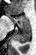
MR image; 36x55; Hippocampus
posterior_hippocampus:
  - [16,27,30,43]
anterior_hippocampus:
  - [7,13,30,26]